FLAIR MRI.
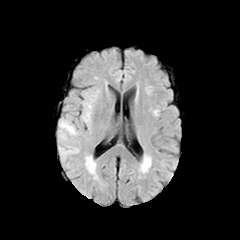
T1-weighted magnetic resonance.
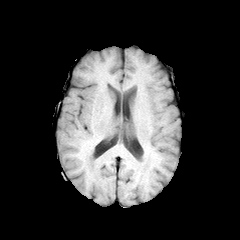
Post-contrast T1-weighted MR image.
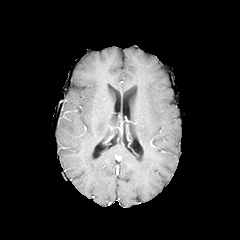
T2-weighted MR image.
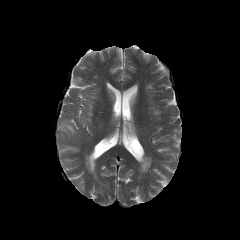
3 edema regions are bounded by [83, 100, 93, 124], [58, 146, 79, 156], [58, 118, 77, 140].